FLAIR MR image.
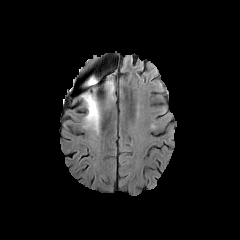
T1-weighted MR.
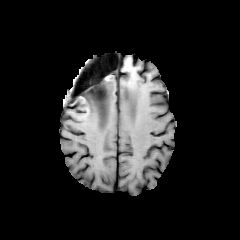
Post-contrast T1-weighted MR.
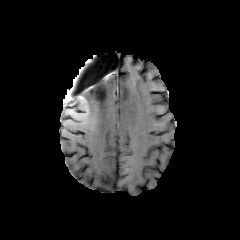
T2-weighted MRI.
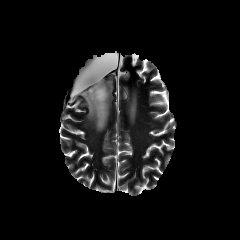
Head
• non-enhancing tumor core: (x1=78, y1=84, x2=95, y2=105)
• edema: (x1=82, y1=75, x2=114, y2=132)